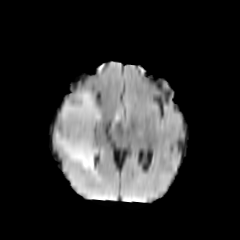
FLAIR MRI.
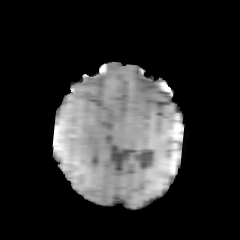
T1-weighted MRI.
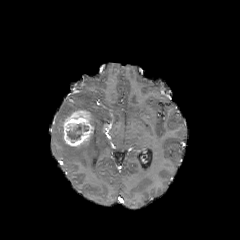
Post-contrast T1-weighted magnetic resonance of the same slice.
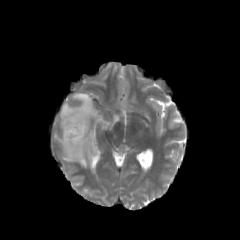
Same slice, T2-weighted MR.
The edema is bounded by {"x1": 54, "y1": 93, "x2": 103, "y2": 169}. The non-enhancing tumor core is located at {"x1": 67, "y1": 124, "x2": 88, "y2": 141}. The enhancing tumor appears at {"x1": 62, "y1": 109, "x2": 94, "y2": 146}.